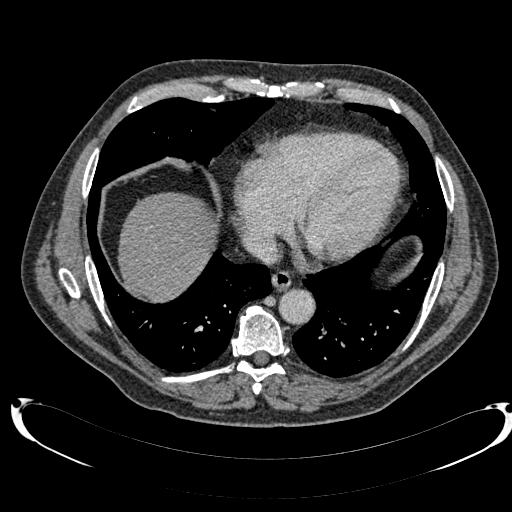 CT image. Liver. The liver is located at l=118, t=193, r=218, b=301.